FLAIR MR.
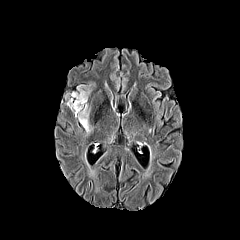
T1-weighted MR image.
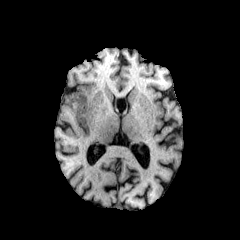
Post-contrast T1-weighted magnetic resonance.
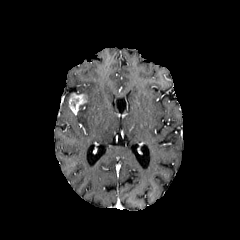
T2-weighted MR.
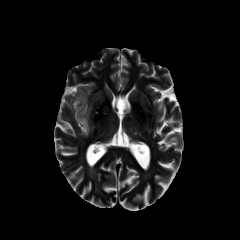
Head.
Annotated regions:
• enhancing tumor: region(68, 92, 87, 116)
• edema: region(76, 85, 90, 96); region(75, 103, 93, 136)